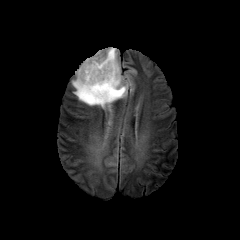
FLAIR MR image.
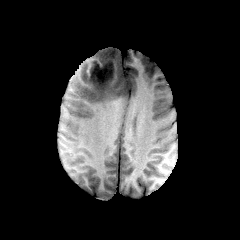
T1-weighted magnetic resonance.
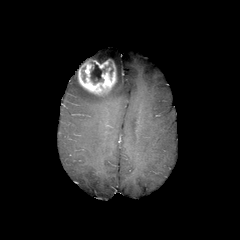
Post-contrast T1-weighted MR image of the same slice.
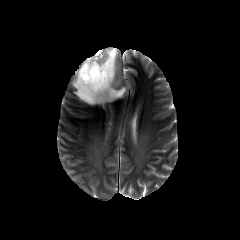
T2-weighted MR image.
Brain
The edema is located at (72, 47, 129, 108). 2 enhancing tumor regions are bounded by (78, 61, 116, 95), (93, 60, 108, 68). The non-enhancing tumor core is located at (86, 57, 117, 83).